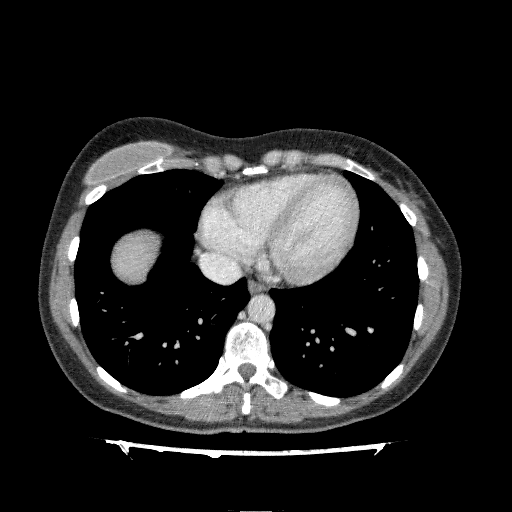
CT slice.

Liver at [x1=110, y1=230, x2=160, y2=282].